Slice 119 of 155. Head.
FLAIR MRI.
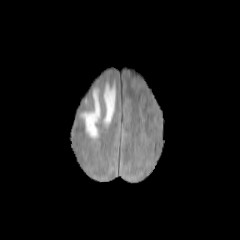
T1-weighted magnetic resonance.
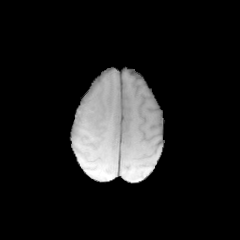
Post-contrast T1-weighted MRI.
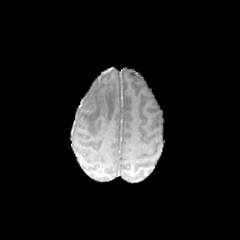
T2-weighted MR.
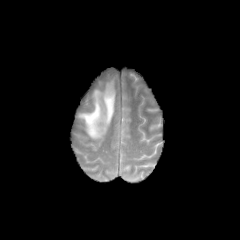
The edema appears at region(79, 81, 115, 140).